FLAIR magnetic resonance.
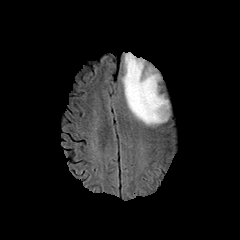
T1-weighted magnetic resonance.
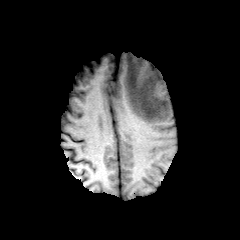
Post-contrast T1-weighted MRI.
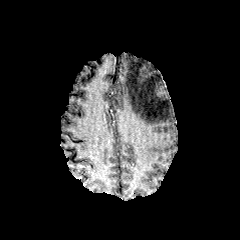
T2-weighted magnetic resonance.
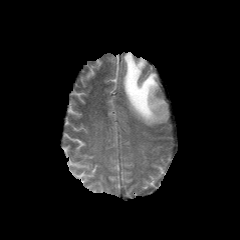
Brain. 240x240 px.
Edema = l=121, t=52, r=169, b=125.